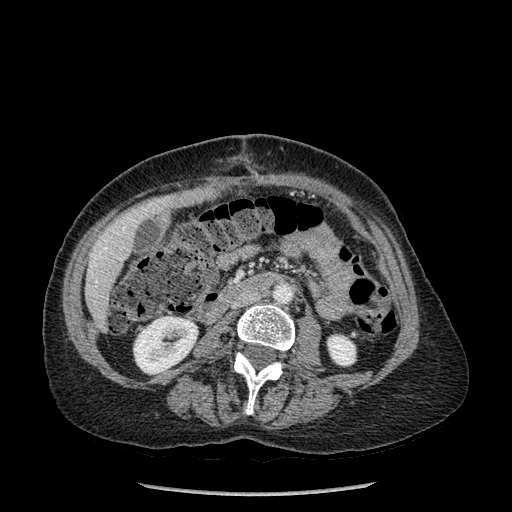
CT.
<segmentation>
  <liver>box(85, 202, 163, 332); box(159, 196, 171, 205)</liver>
  <kidney>box(134, 316, 197, 373); box(328, 336, 355, 364)</kidney>
  <bone>box(237, 303, 294, 351); box(234, 352, 283, 414)</bone>
</segmentation>